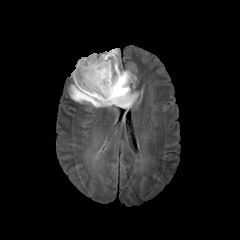
FLAIR MR image.
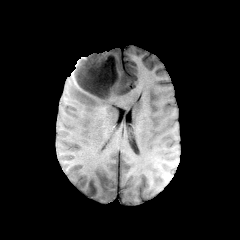
T1-weighted magnetic resonance.
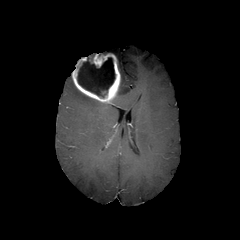
Post-contrast T1-weighted MRI of the same slice.
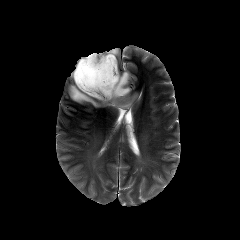
T2-weighted MRI.
The non-enhancing tumor core appears at (x1=77, y1=53, x2=115, y2=97). 3 edema regions are bounded by (x1=69, y1=84, x2=111, y2=107), (x1=109, y1=48, x2=121, y2=64), (x1=112, y1=67, x2=139, y2=112). The enhancing tumor is bounded by (x1=72, y1=54, x2=120, y2=104).